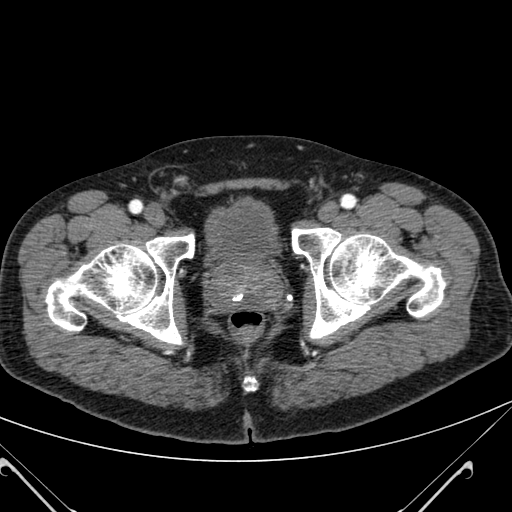

CT; Image size 512x512
The urinary bladder is at [x1=208, y1=196, x2=278, y2=264].